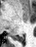
MR; Image size 36x47

* posterior hippocampus: x1=12 y1=35 x2=24 y2=41